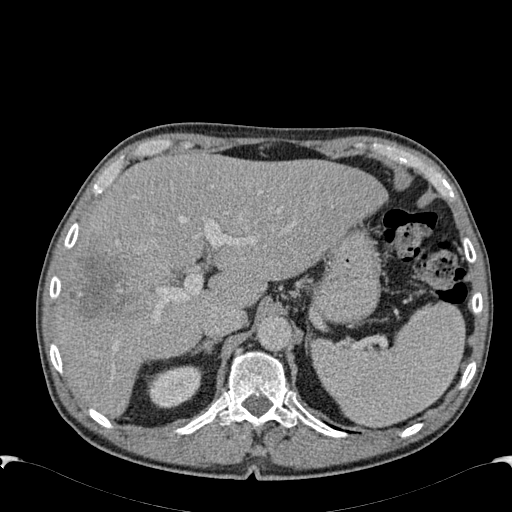 CT, 512x512
Findings:
• liver: <box>55,154,386,416</box>
• hepatic lesion: <box>63,241,135,323</box>
• kidney: <box>149,366,200,406</box>